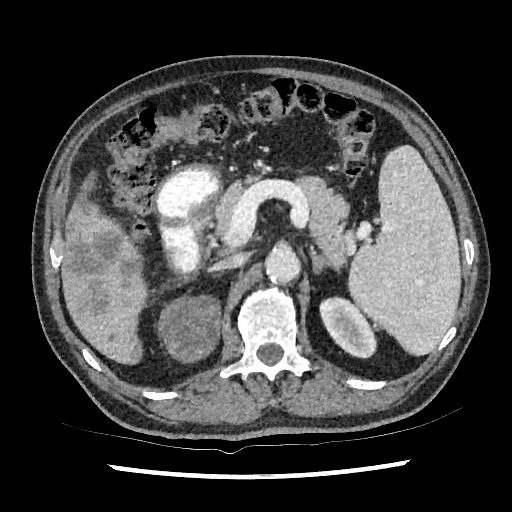
CT

3 liver regions are bounded by bbox(66, 204, 124, 245); bbox(82, 190, 93, 205); bbox(62, 235, 146, 362). 4 liver lesion regions are located at bbox(64, 229, 139, 316); bbox(75, 194, 98, 215); bbox(107, 334, 116, 342); bbox(66, 220, 74, 234). The kidney appears at bbox(320, 298, 375, 357).